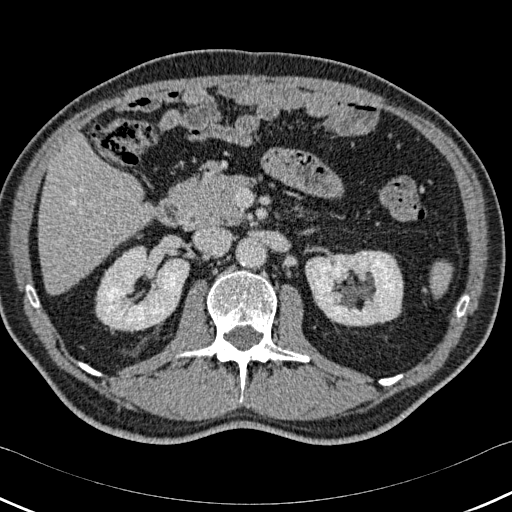 Image size 512x512. CT slice. The liver is at bbox=[39, 135, 151, 293]. 5 bone regions appear at bbox=[27, 285, 38, 306]; bbox=[379, 375, 402, 385]; bbox=[457, 296, 468, 316]; bbox=[79, 363, 100, 375]; bbox=[176, 271, 308, 402]. 2 kidney regions appear at bbox=[306, 251, 402, 325]; bbox=[96, 247, 188, 330].